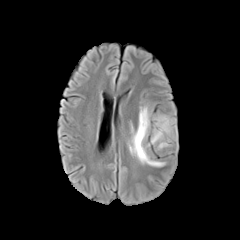
FLAIR MR image.
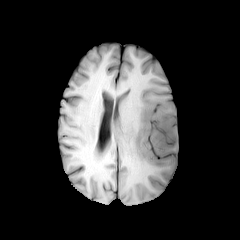
T1-weighted magnetic resonance.
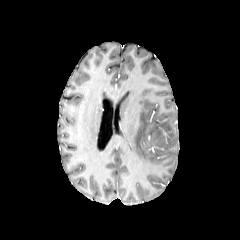
Same slice, post-contrast T1-weighted MR image.
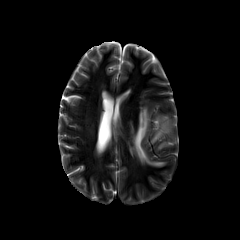
T2-weighted MR of the same slice.
edema:
  - box(127, 102, 177, 167)